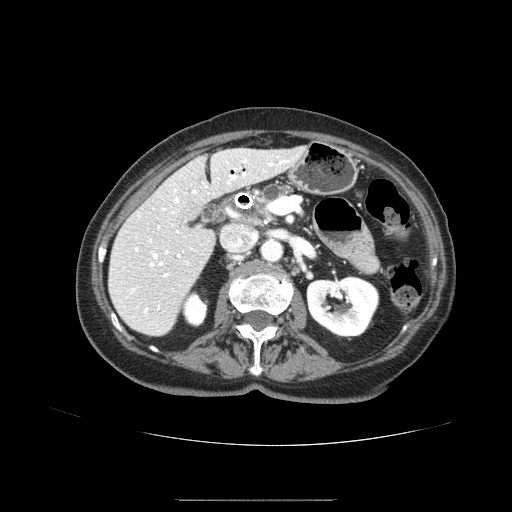

CT slice

pancreas: (left=262, top=185, right=289, bottom=202)